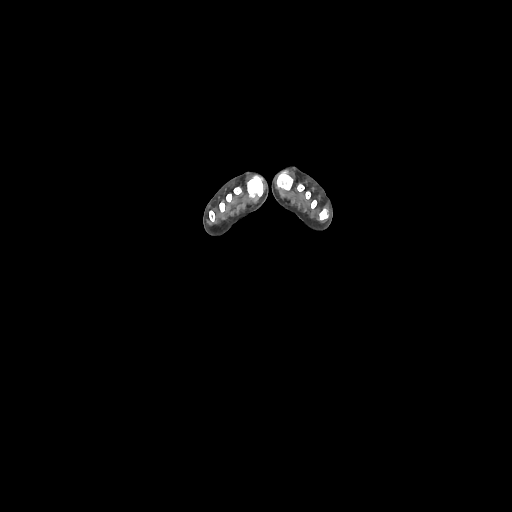 Image size 512x512, Computed tomography

Bone = bbox=[219, 194, 232, 212]; bbox=[233, 187, 241, 194]; bbox=[319, 208, 328, 220]; bbox=[277, 171, 292, 190]; bbox=[297, 184, 316, 208]; bbox=[209, 210, 214, 221]; bbox=[247, 175, 263, 197].